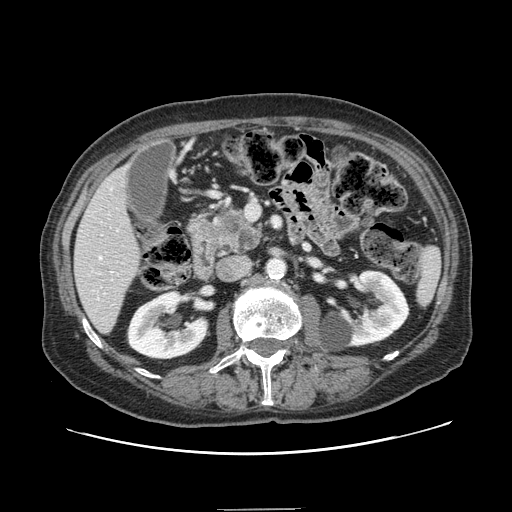 Computed tomography; Abdomen
The pancreas appears at [x1=214, y1=204, x2=261, y2=256]. The pancreatic tumor appears at [x1=218, y1=214, x2=242, y2=237].